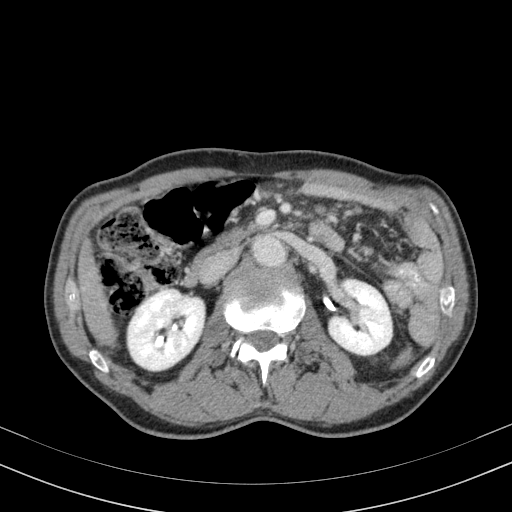 512x512; Computed tomography

The liver lies within 78:238:117:351. 2 kidney regions are located at 128:290:203:369, 329:280:391:354.